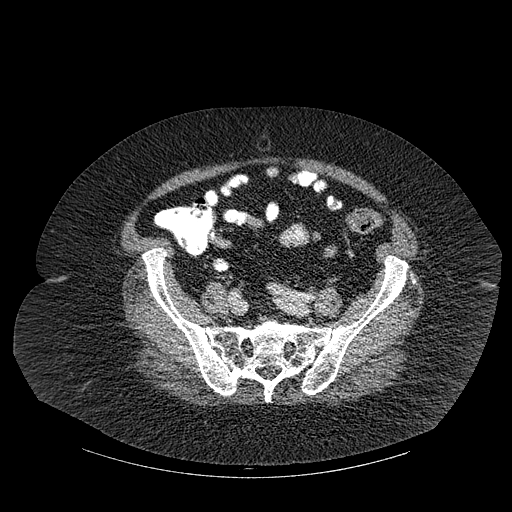

CT slice
The bone appears at bbox=[142, 248, 408, 402].